FLAIR magnetic resonance.
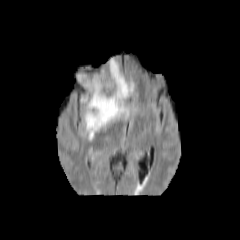
T1-weighted magnetic resonance.
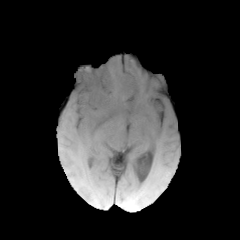
Post-contrast T1-weighted MRI.
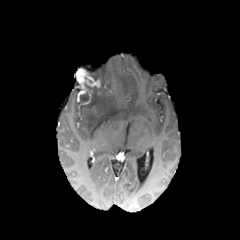
T2-weighted MRI.
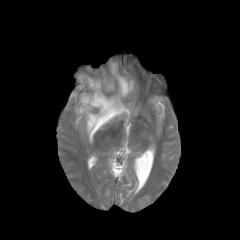
<segmentation>
  <edema>78 59 135 139</edema>
  <non-enhancing_tumor_core>75 66 114 111</non-enhancing_tumor_core>
  <enhancing_tumor>76 68 100 101</enhancing_tumor>
</segmentation>